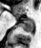
Image size 41x48. MRI slice. Medial temporal lobe.
2 posterior hippocampus regions appear at 16 17 18 18, 21 20 33 32.